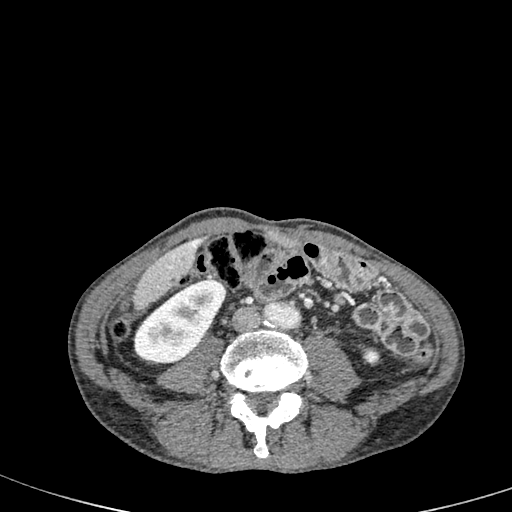 CT image
* kidney: l=135, t=280, r=224, b=362; l=365, t=351, r=377, b=362
* liver: l=134, t=236, r=205, b=308